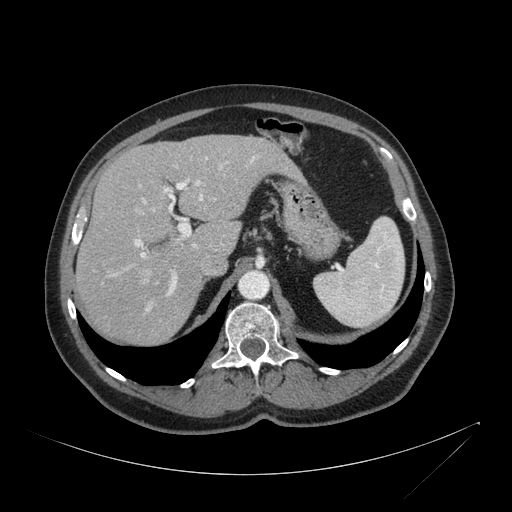

CT scan slice; Liver
liver:
  - (75,135,304,344)